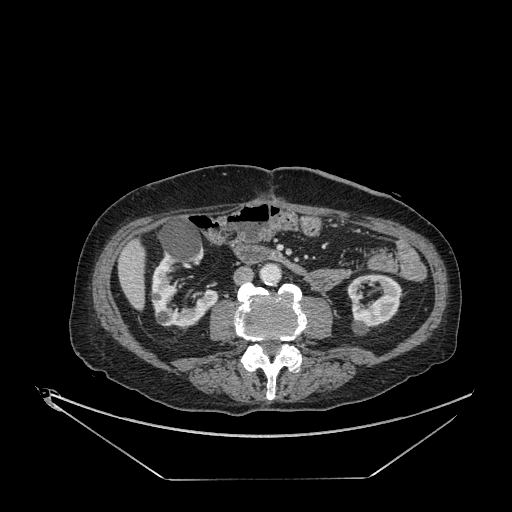 Computed tomography; 512x512 px
Kidney at [152,254,217,325], [348,275,401,326], [194,250,202,261].
Liver at [119,240,144,309].